CT scan slice, Image size 512x512

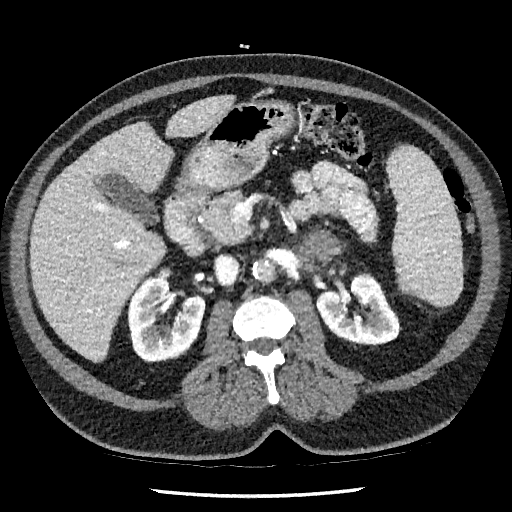
The focal liver lesion appears at left=117, top=261, right=126, bottom=268. 2 kidney regions are bounded by left=317, top=276, right=398, bottom=343; left=129, top=272, right=204, bottom=360. 2 liver regions are located at left=166, top=95, right=233, bottom=137; left=31, top=122, right=172, bottom=361.